240x240.
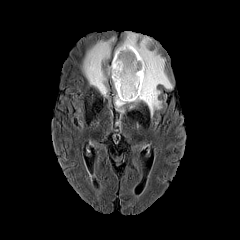
FLAIR magnetic resonance.
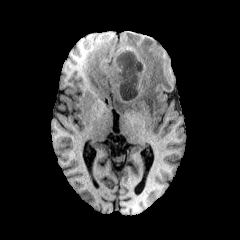
T1-weighted MR image of the same slice.
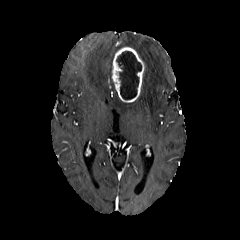
Post-contrast T1-weighted MRI of the same slice.
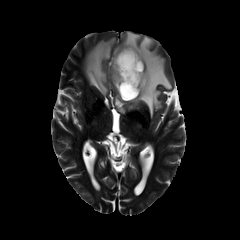
T2-weighted MRI.
Segmented structures:
- enhancing tumor: l=108, t=45, r=146, b=102
- edema: l=115, t=31, r=172, b=117; l=83, t=36, r=116, b=97
- non-enhancing tumor core: l=116, t=50, r=141, b=100